FLAIR MRI.
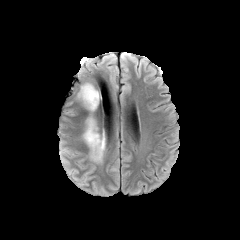
T1-weighted magnetic resonance.
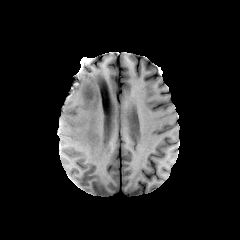
Post-contrast T1-weighted MR image.
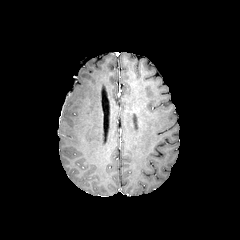
T2-weighted MR image.
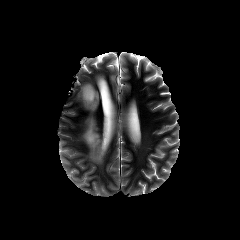
Head
Findings:
• edema: box=[78, 83, 99, 111]; box=[83, 117, 106, 160]